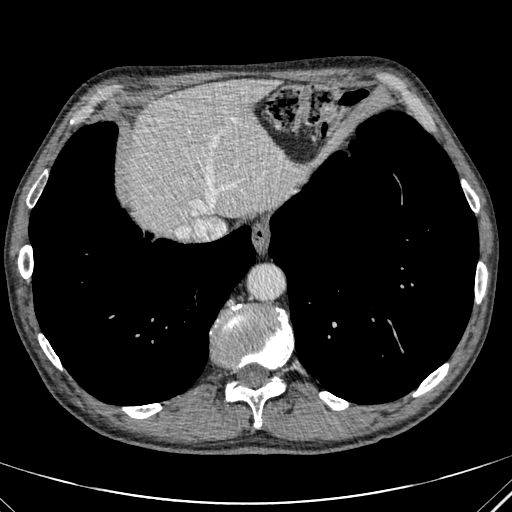 512x512 px. CT image.

Liver: left=128, top=79, right=300, bottom=232.